Slice index 129. Brain. 240x240.
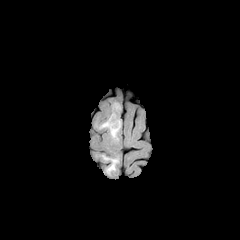
FLAIR magnetic resonance.
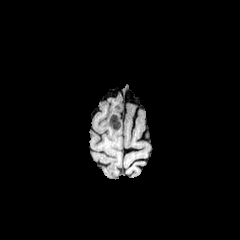
Same slice, T1-weighted magnetic resonance.
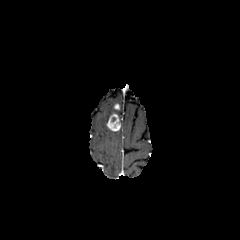
Post-contrast T1-weighted MRI of the same slice.
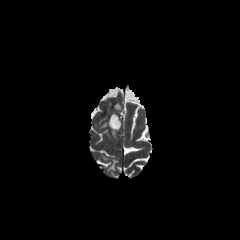
T2-weighted MR image.
{
  "enhancing_tumor": [
    "(107, 112, 121, 131)"
  ],
  "edema": [
    "(110, 131, 118, 139)",
    "(104, 157, 118, 171)"
  ]
}